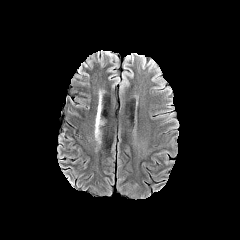
FLAIR MR.
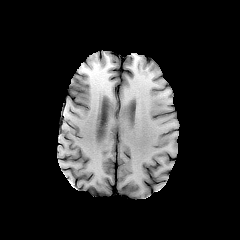
T1-weighted MR image of the same slice.
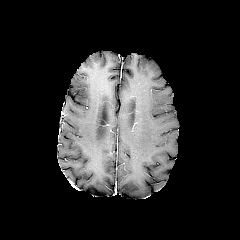
Post-contrast T1-weighted MR image.
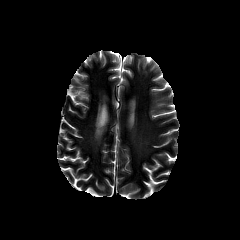
T2-weighted MR image of the same slice.
The edema lies within x1=94 y1=107 x2=104 y2=136.